240x240
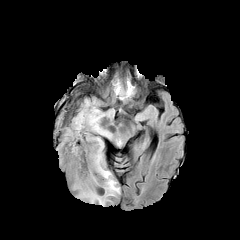
FLAIR magnetic resonance.
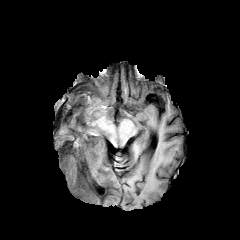
T1-weighted MR.
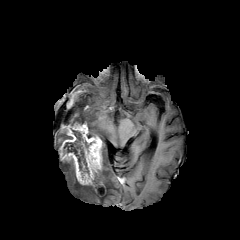
Post-contrast T1-weighted MRI.
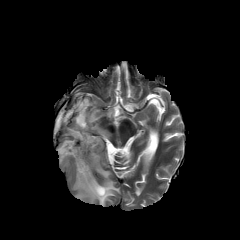
T2-weighted MR.
Edema: bounding box x1=70, y1=98, x2=114, y2=139; x1=62, y1=157, x2=120, y2=205; x1=59, y1=128, x2=66, y2=147.
Enhancing tumor: bounding box x1=60, y1=123, x2=101, y2=185.
Non-enhancing tumor core: bounding box x1=72, y1=117, x2=85, y2=125; x1=62, y1=155, x2=76, y2=170; x1=62, y1=130, x2=89, y2=173.